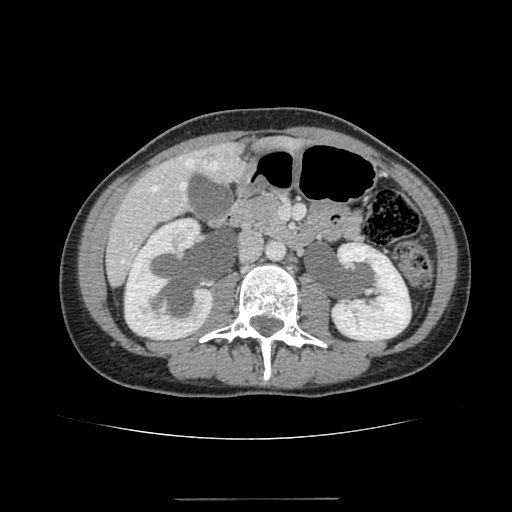 CT scan slice

liver: 257,134,303,149; 106,142,243,283 | kidney: 125,219,211,339; 332,243,410,340